240x240 px; Field of view 240x240 mm; Slice 53 of 155
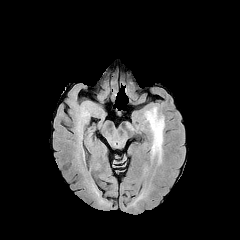
FLAIR magnetic resonance.
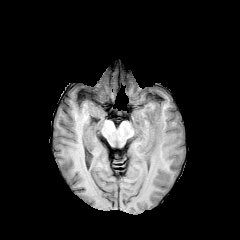
T1-weighted MRI.
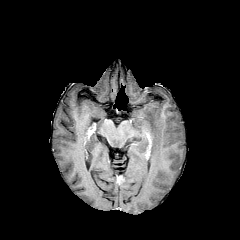
Post-contrast T1-weighted MR image of the same slice.
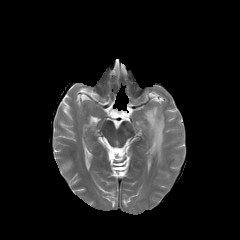
T2-weighted magnetic resonance of the same slice.
* edema: region(138, 105, 165, 163)